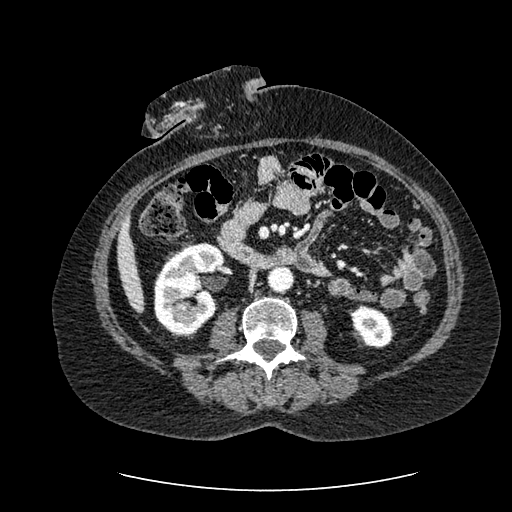 CT. 512x512 px.
Liver = [x1=117, y1=217, x2=143, y2=311].
Kidney = [x1=155, y1=244, x2=223, y2=334], [x1=352, y1=307, x2=391, y2=346].